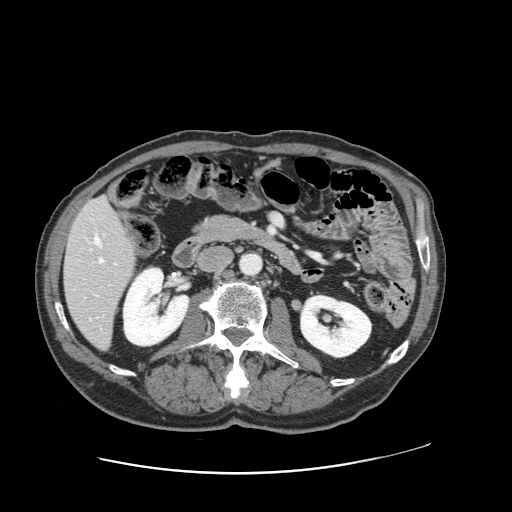

CT slice.

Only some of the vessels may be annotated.
hepatic vessel: x1=94 y1=236 x2=99 y2=244, x1=99 y1=259 x2=103 y2=261